MR; 39x50 px 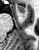 anterior_hippocampus:
  - 16, 6, 24, 12